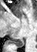 Magnetic resonance
Annotated regions:
• posterior hippocampus: 12 40 23 47